Slice 495/733. 512x512 px. CT. 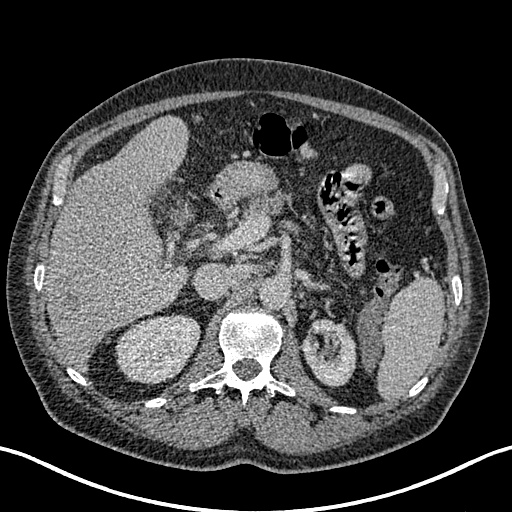
kidney:
  - region(117, 316, 199, 382)
  - region(303, 321, 354, 385)
liver_lesion:
  - region(54, 282, 80, 320)
liver:
  - region(46, 117, 189, 371)